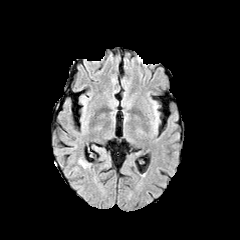
FLAIR MRI.
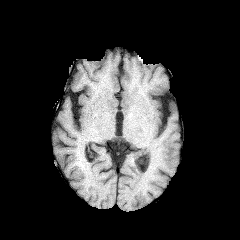
T1-weighted magnetic resonance.
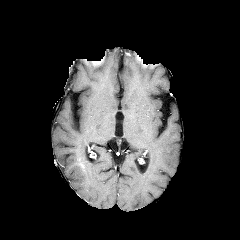
Post-contrast T1-weighted MRI.
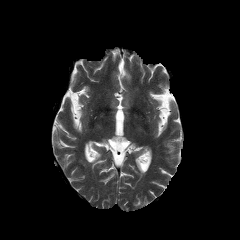
T2-weighted MRI.
Head
{"edema": ["bbox=[80, 159, 91, 168]"]}